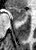 Magnetic resonance | Hippocampus
The anterior hippocampus appears at 7, 6, 26, 21.